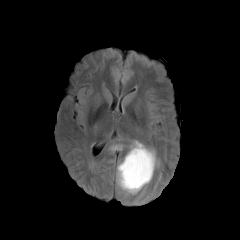
FLAIR MRI.
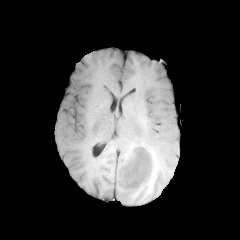
T1-weighted magnetic resonance.
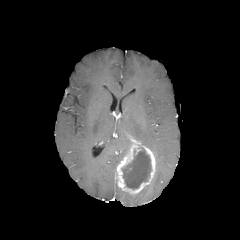
Post-contrast T1-weighted MRI.
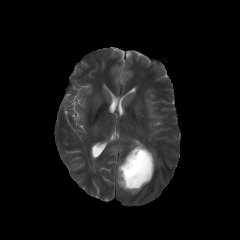
Same slice, T2-weighted MR image.
Image size 240x240; Brain
{
  "edema": [
    "[148,147,160,167]"
  ],
  "enhancing_tumor": [
    "[117,143,155,194]"
  ],
  "non-enhancing_tumor_core": [
    "[121,150,151,189]"
  ]
}